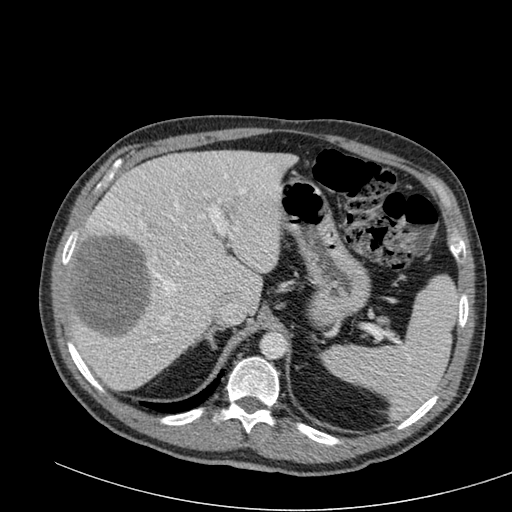 CT slice.

Liver = box(68, 151, 296, 389).
Liver lesion = box(65, 234, 149, 336).